FLAIR MRI.
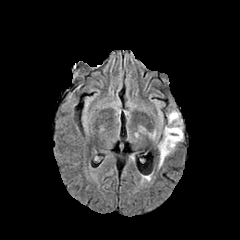
T1-weighted MRI.
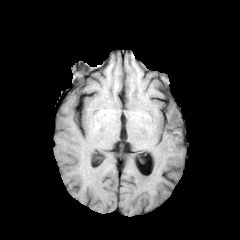
Post-contrast T1-weighted MR image.
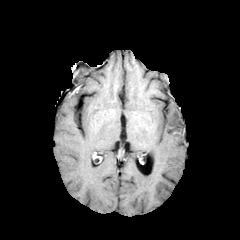
T2-weighted MR image.
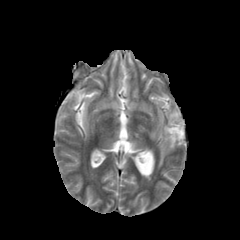
240x240
edema:
  - <bbox>158, 110, 183, 165</bbox>